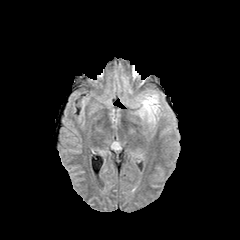
FLAIR MR.
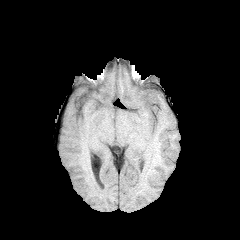
T1-weighted MR of the same slice.
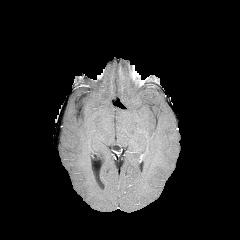
Post-contrast T1-weighted magnetic resonance.
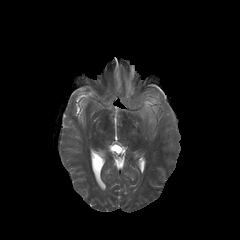
T2-weighted MR image.
240x240 px
{"edema": ["[x1=136, y1=92, x2=159, y2=125]"]}